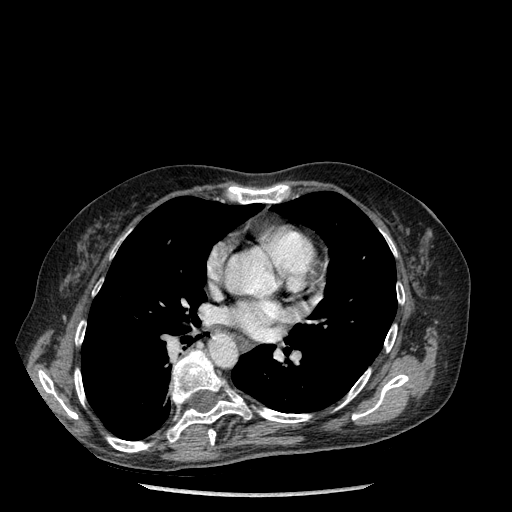
Image size 512x512 | Thorax | CT
Bone: bounding box region(167, 349, 251, 442); region(396, 282, 404, 304); region(227, 184, 288, 203); region(381, 230, 397, 256); region(74, 369, 84, 405); region(75, 320, 86, 344); region(106, 436, 151, 452); region(207, 429, 215, 445); region(257, 408, 311, 423); region(38, 370, 78, 419); region(110, 232, 127, 258); region(338, 368, 370, 408); region(384, 324, 397, 352); region(352, 374, 408, 420).
Lung: bounding box region(231, 191, 397, 412); region(81, 196, 260, 440).